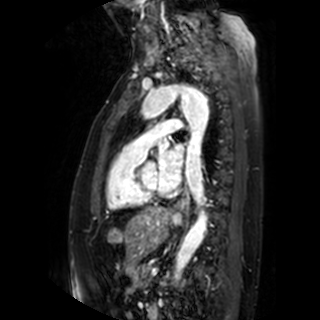

MRI, 320x320 px
The left atrium is at region(159, 144, 183, 190).